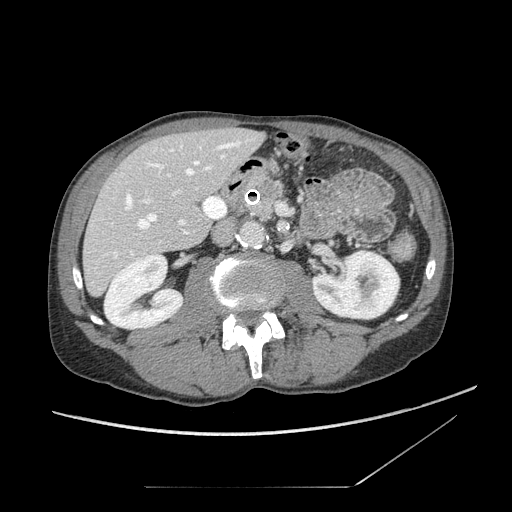

CT slice | Abdomen

Pancreas at <box>251,174,271,190</box>, <box>251,184,282,220</box>.
Pancreatic tumor at <box>257,181,279,199</box>.